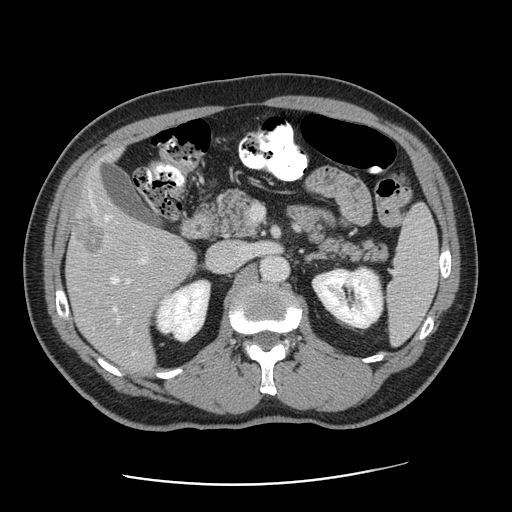
CT slice, Abdomen, 512x512
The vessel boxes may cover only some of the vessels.
{
  "liver_tumor": [
    "box=[72, 212, 108, 258]"
  ],
  "hepatic_vessel": [
    "box=[114, 307, 116, 310]",
    "box=[140, 258, 146, 262]",
    "box=[112, 276, 118, 283]",
    "box=[104, 215, 112, 220]",
    "box=[127, 279, 130, 282]",
    "box=[118, 319, 119, 323]"
  ]
}